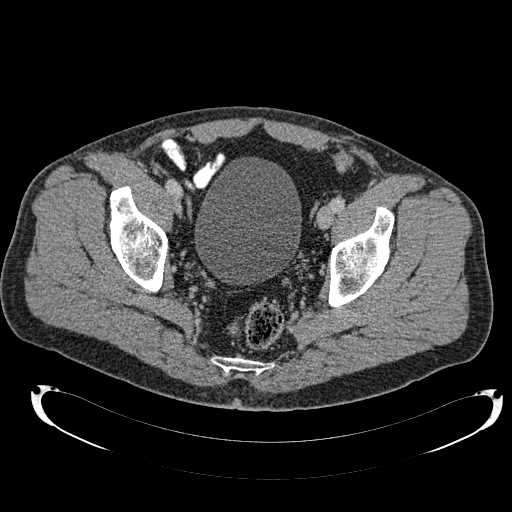 CT image
<segmentation>
  <urinary_bladder>(194,157,301,283)</urinary_bladder>
</segmentation>